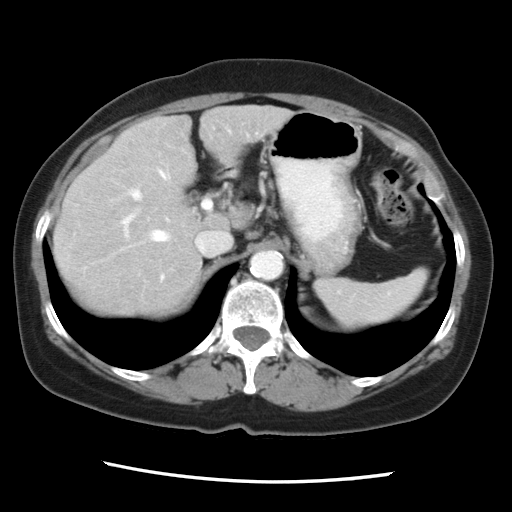

Computed tomography. Abdomen.
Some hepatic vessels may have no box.
<segmentation>
  <hepatic_vessel>(160, 171, 169, 179), (127, 192, 128, 194), (195, 232, 229, 253), (147, 229, 171, 242), (120, 209, 139, 239), (202, 199, 211, 209), (133, 187, 142, 201)</hepatic_vessel>
</segmentation>